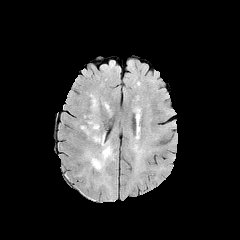
FLAIR MR.
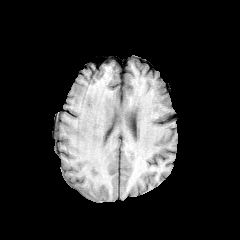
T1-weighted MR.
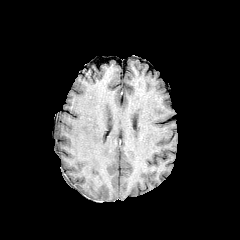
Post-contrast T1-weighted MR image.
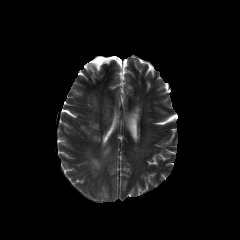
Same slice, T2-weighted MR.
Head | 240x240 px
edema:
  - bbox(101, 134, 111, 156)
  - bbox(91, 95, 97, 109)
  - bbox(92, 159, 100, 171)